MR image; Hippocampus; Image width 37 mm; Image size 37x52 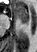
anterior_hippocampus:
  - bbox(14, 6, 28, 22)
posterior_hippocampus:
  - bbox(22, 23, 28, 23)